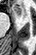

Medial temporal lobe; MR
The anterior hippocampus is bounded by (12, 6, 21, 16).